Field of view 388 mm wide, 2.50 mm slice spacing | Computed tomography | Slice 108 of 193

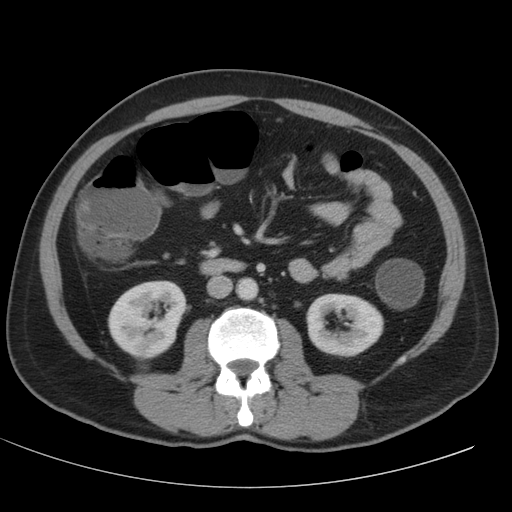 2 kidney regions are located at 307,294,382,356; 108,281,185,357.